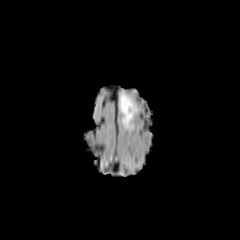
FLAIR magnetic resonance.
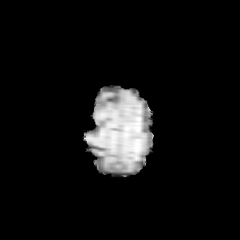
T1-weighted MR of the same slice.
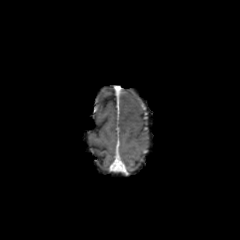
Post-contrast T1-weighted magnetic resonance of the same slice.
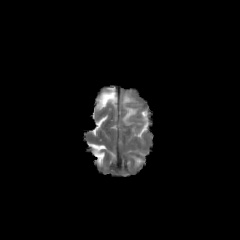
T2-weighted MRI.
Head
<segmentation>
  <edema>bbox=[120, 93, 137, 128]</edema>
</segmentation>